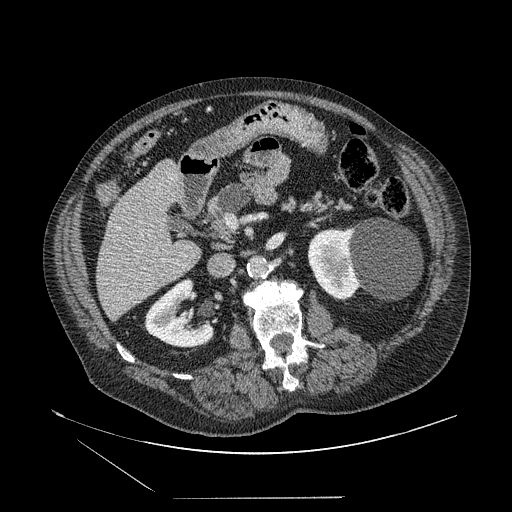
CT scan slice

2 pancreas regions are bounded by [x1=206, y1=186, x2=253, y2=227], [x1=281, y1=193, x2=350, y2=214]. The pancreatic tumor appears at [x1=218, y1=184, x2=251, y2=211].